Slice 94/155. Image width 240 mm.
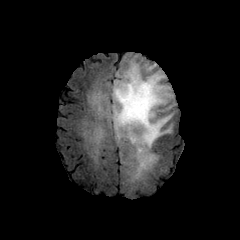
FLAIR magnetic resonance.
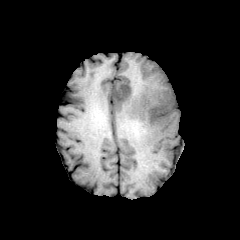
T1-weighted MR image of the same slice.
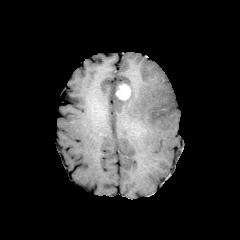
Post-contrast T1-weighted MR.
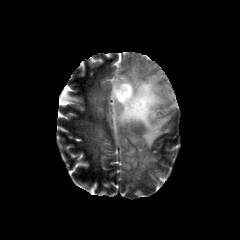
T2-weighted MRI.
The enhancing tumor is at [x1=116, y1=83, x2=131, y2=99]. The edema is located at [x1=105, y1=60, x2=174, y2=174]. 5 non-enhancing tumor core regions are bounded by [x1=114, y1=71, x2=143, y2=103], [x1=150, y1=106, x2=157, y2=117], [x1=120, y1=121, x2=145, y2=137], [x1=112, y1=87, x2=119, y2=121], [x1=140, y1=96, x2=149, y2=108].